CT. Slice 145 of 683. Image size 512x512. 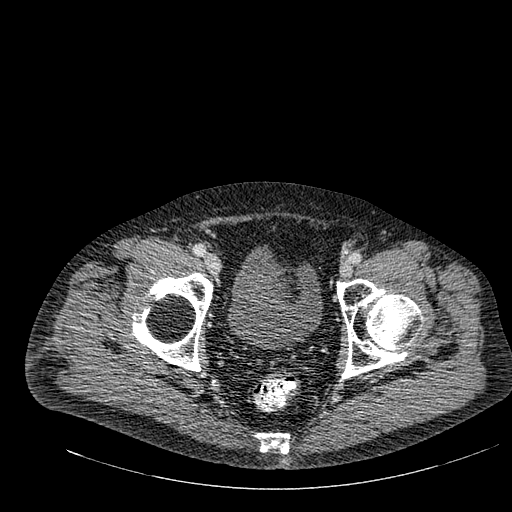 Segmented structures:
- urinary bladder: [x1=227, y1=245, x2=322, y2=348]